FLAIR magnetic resonance.
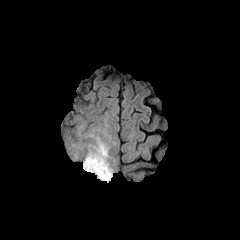
T1-weighted magnetic resonance.
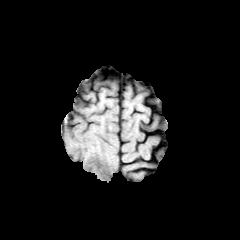
Post-contrast T1-weighted MRI.
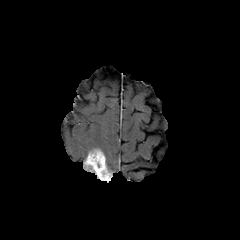
T2-weighted MR.
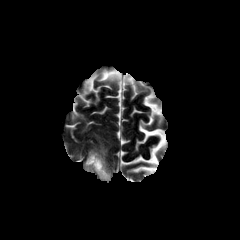
Annotated regions:
* edema: box=[77, 124, 84, 135]; box=[84, 124, 116, 172]; box=[71, 143, 83, 159]
* enhancing tumor: box=[84, 148, 112, 181]